FLAIR MRI.
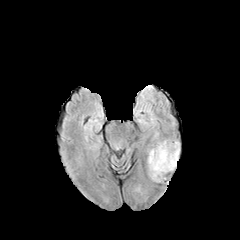
T1-weighted MR.
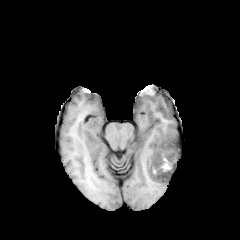
Post-contrast T1-weighted MR image.
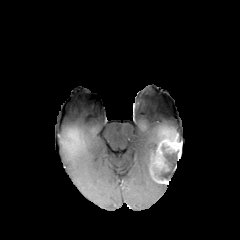
T2-weighted magnetic resonance.
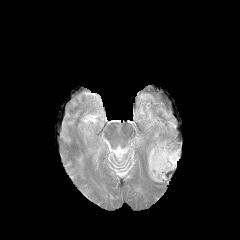
Head
Non-enhancing tumor core at (left=149, top=143, right=179, bottom=182).
Edema at (left=147, top=141, right=161, bottom=170).
Enhancing tumor at (left=158, top=139, right=181, bottom=160).